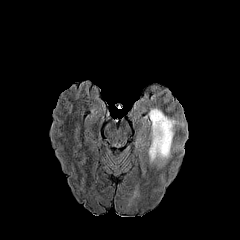
FLAIR MRI.
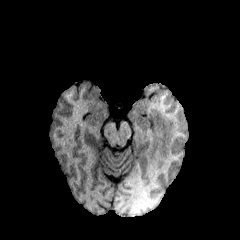
T1-weighted MR image of the same slice.
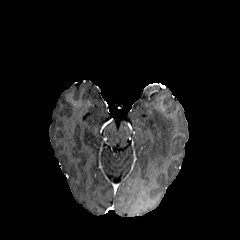
Post-contrast T1-weighted MRI.
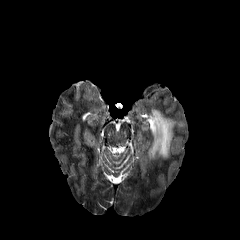
Same slice, T2-weighted magnetic resonance.
edema: x1=144 y1=109 x2=176 y2=168